Computed tomography. 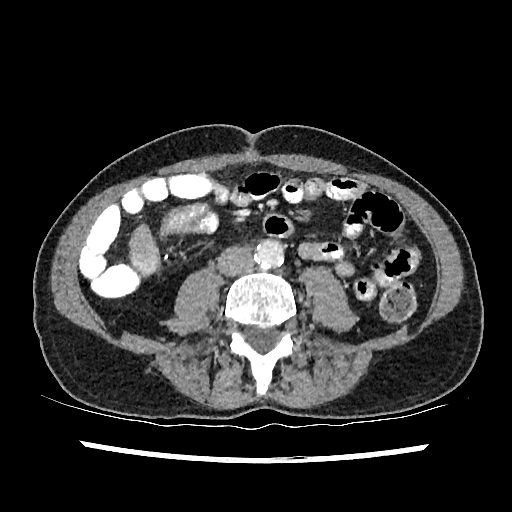 {
  "liver": [
    "(left=130, top=225, right=158, bottom=275)"
  ]
}